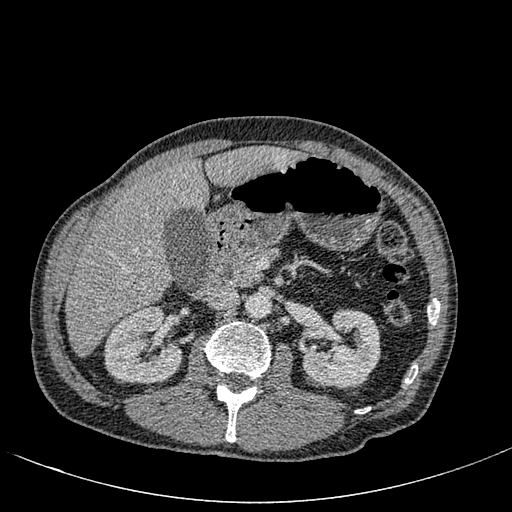 CT image. 2 kidney regions appear at bbox=[299, 308, 380, 387]; bbox=[105, 307, 181, 383]. 2 liver regions are located at bbox=[66, 159, 208, 355]; bbox=[206, 146, 306, 186].